Slice index 322 | CT | 512x512 | Field of view 360x360 mm
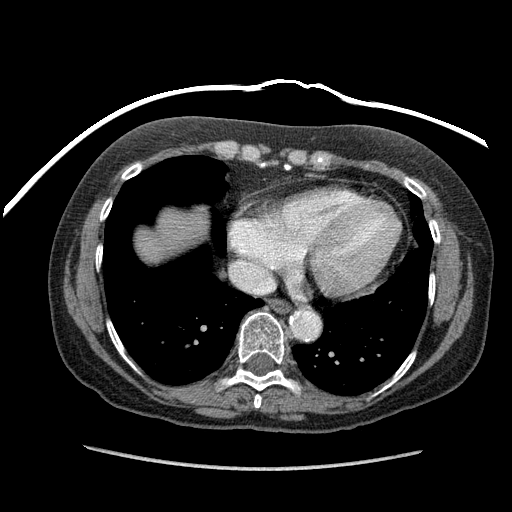 The liver appears at left=137, top=209, right=205, bottom=263.